Image width 240 mm | Head | 240x240
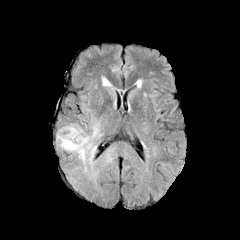
FLAIR magnetic resonance.
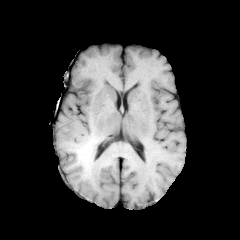
Same slice, T1-weighted MRI.
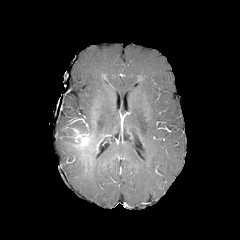
Post-contrast T1-weighted magnetic resonance of the same slice.
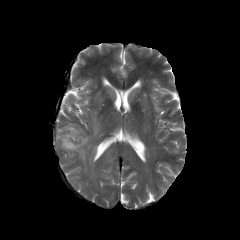
Same slice, T2-weighted magnetic resonance.
Edema: 56, 120, 101, 171; 102, 80, 113, 90.
Non-enhancing tumor core: 64, 125, 75, 137; 68, 132, 90, 148.
Enhancing tumor: 70, 127, 82, 141.